Image width 240 mm. Slice 130 of 155.
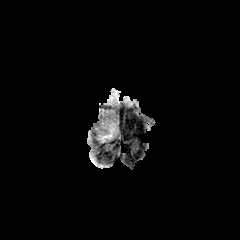
FLAIR MRI.
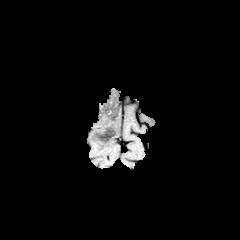
T1-weighted MRI.
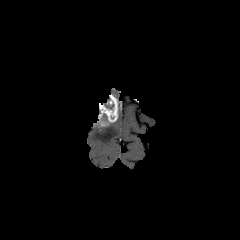
Post-contrast T1-weighted magnetic resonance.
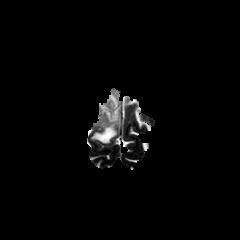
T2-weighted magnetic resonance.
Enhancing tumor — (97, 93, 119, 128).
Edema — (94, 122, 116, 142).